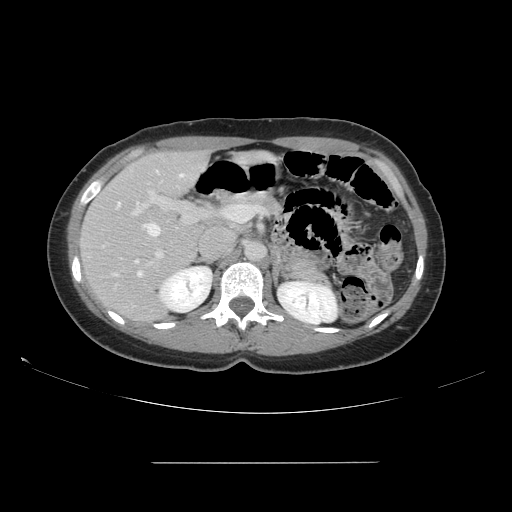
CT image

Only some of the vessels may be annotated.
Segmented structures:
* hepatic vessel: l=156, t=251, r=163, b=257; l=179, t=173, r=191, b=177; l=147, t=262, r=151, b=265; l=143, t=222, r=159, b=236; l=138, t=270, r=142, b=276; l=135, t=259, r=138, b=262; l=112, t=273, r=117, b=275; l=155, t=170, r=158, b=174; l=116, t=202, r=120, b=209; l=132, t=202, r=146, b=214; l=150, t=192, r=167, b=203; l=162, t=207, r=166, b=209